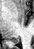
MR
Annotated regions:
- posterior hippocampus: 11 38 19 43